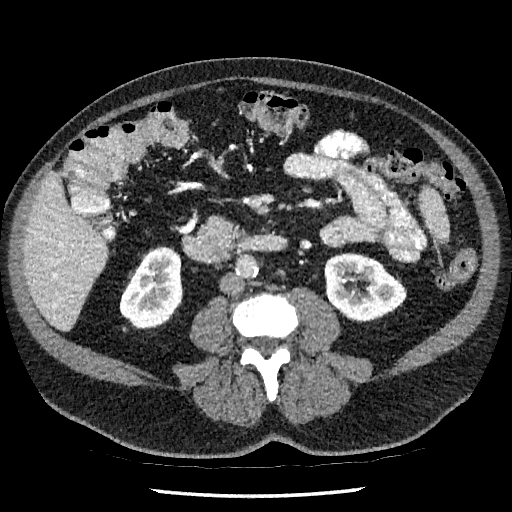

512x512. CT image. Abdomen.

Annotated regions:
• kidney: <box>325,254,405,320</box>, <box>120,250,181,327</box>
• liver: <box>24,172,106,331</box>